Abdomen, CT scan slice, Slice 155/245 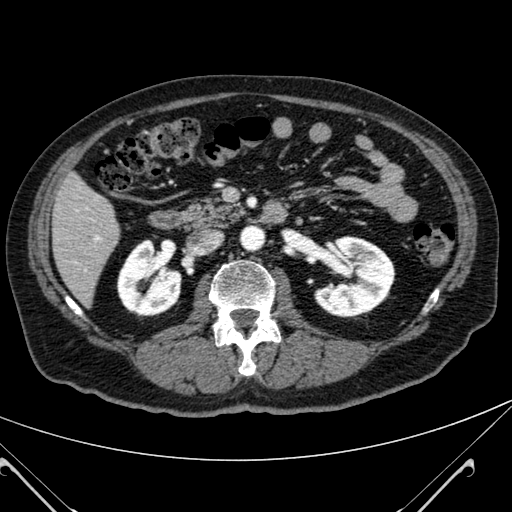 Annotated regions:
* liver: (left=51, top=174, right=119, bottom=303)
* kidney: (left=118, top=241, right=180, bottom=314), (left=316, top=237, right=393, bottom=315)